FLAIR magnetic resonance.
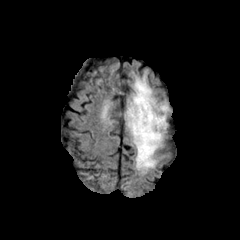
T1-weighted MR.
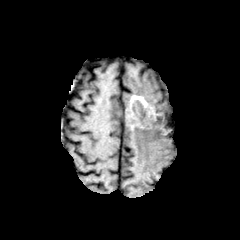
Post-contrast T1-weighted magnetic resonance.
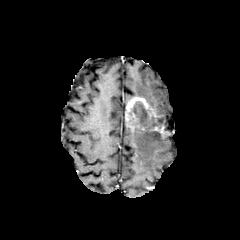
T2-weighted magnetic resonance.
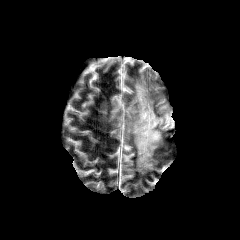
Head
Enhancing tumor: bounding box rect(154, 126, 164, 133); rect(126, 97, 150, 121).
Non-enhancing tumor core: bounding box rect(128, 101, 165, 134).
Edema: bounding box rect(135, 103, 149, 125); rect(128, 75, 170, 173).